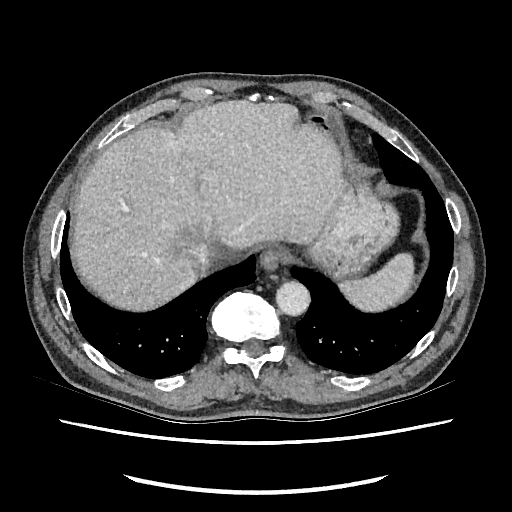
512x512. CT scan slice.

liver: left=74, top=101, right=337, bottom=307 | liver lesion: left=175, top=227, right=201, bottom=257